Image width 424 mm. Slice 50 of 96. Abdomen. 512x512. Computed tomography.

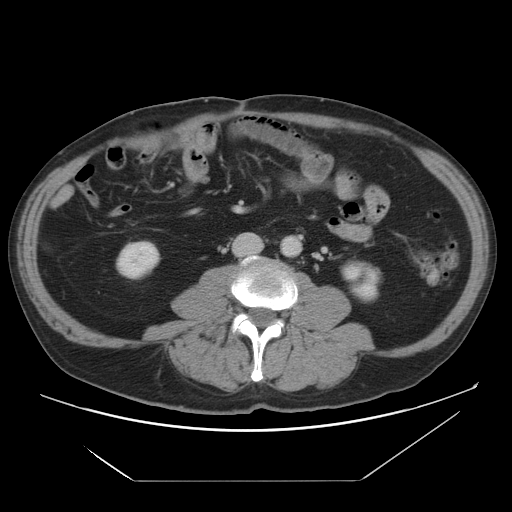

{"kidney": ["346,267,358,278", "358,284,374,295", "118,242,157,276"]}